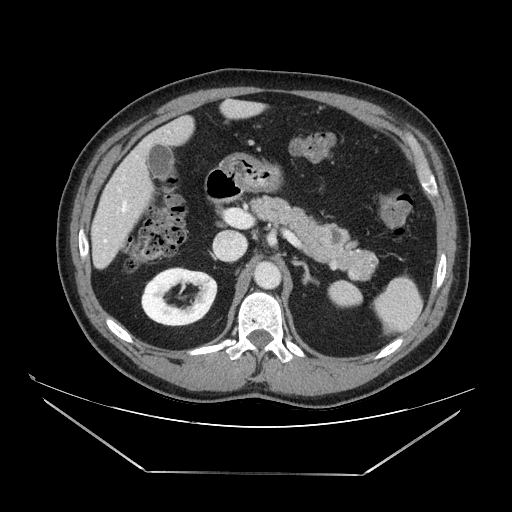 CT slice
Annotated regions:
- pancreas: [x1=248, y1=196, x2=378, y2=280]
- pancreatic tumor: [x1=318, y1=224, x2=348, y2=246]